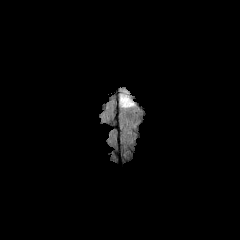
FLAIR MR.
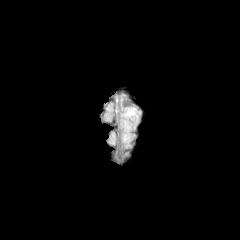
Same slice, T1-weighted MRI.
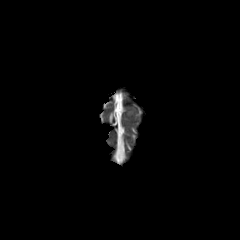
Post-contrast T1-weighted MR.
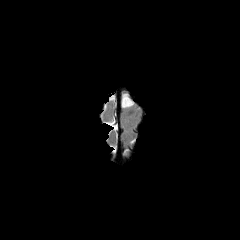
T2-weighted MR.
Image size 240x240, Brain
Edema: bounding box 123:98:133:107.